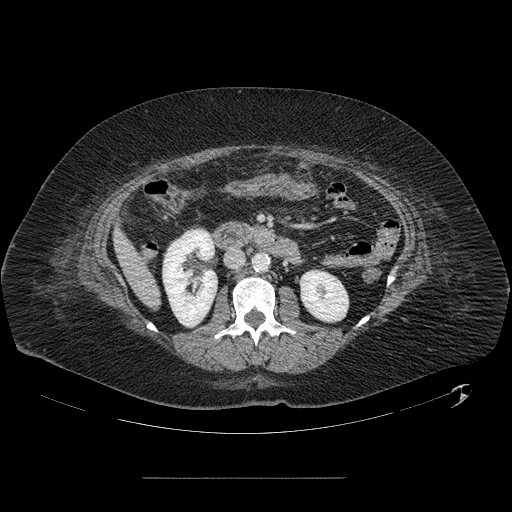 Computed tomography. 512x512. * pancreas: [254,228,272,236]